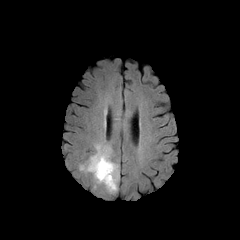
FLAIR MRI.
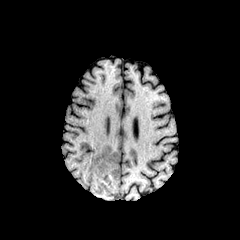
Same slice, T1-weighted MRI.
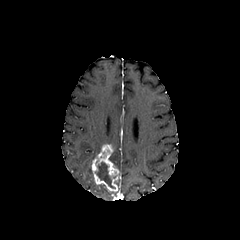
Same slice, post-contrast T1-weighted MRI.
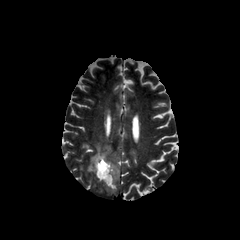
Same slice, T2-weighted MR image.
Head
• edema: 103,102,107,127; 79,139,106,173
• enhancing tumor: 91,144,120,191
• non-enhancing tumor core: 96,161,115,189